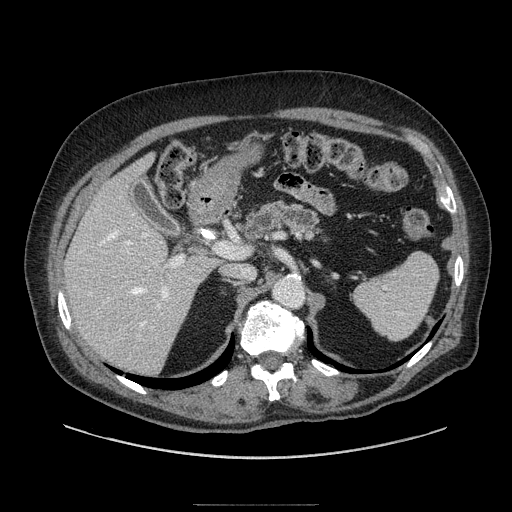
CT; Abdomen
pancreas:
  - [242, 202, 321, 239]